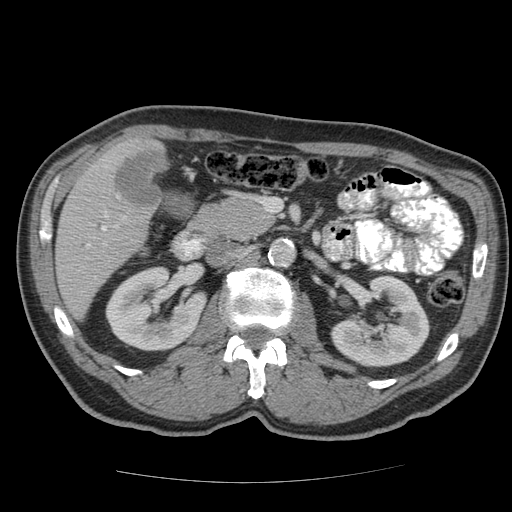
CT slice, Liver

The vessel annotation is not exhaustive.
Hepatic vessel: bounding box rect(101, 226, 105, 230); rect(117, 196, 119, 198); rect(86, 245, 89, 247).
Liver tumor: bounding box rect(115, 149, 164, 207).